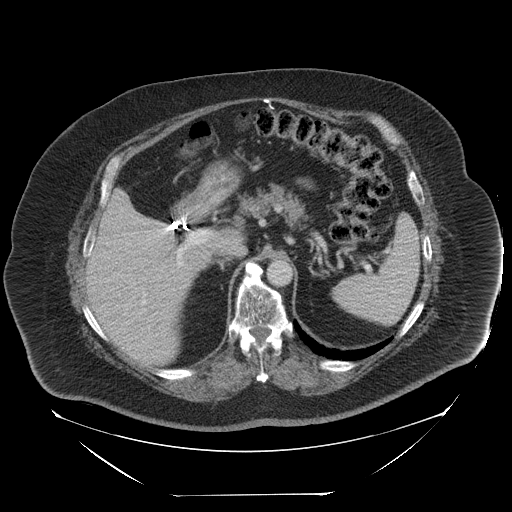 Abdomen | CT scan slice
Annotated regions:
* spleen: bbox(334, 214, 419, 324)